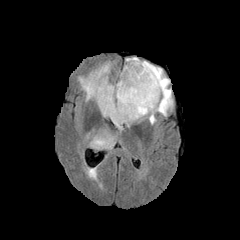
FLAIR magnetic resonance.
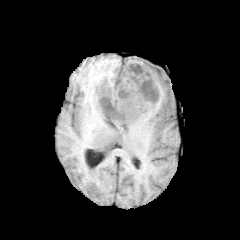
T1-weighted MRI.
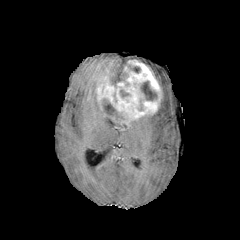
Post-contrast T1-weighted MR image of the same slice.
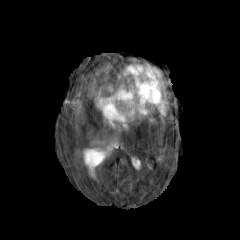
T2-weighted MR of the same slice.
Image size 240x240
Non-enhancing tumor core — [x1=102, y1=101, x2=123, y2=119], [x1=120, y1=90, x2=131, y2=98], [x1=138, y1=81, x2=158, y2=111], [x1=129, y1=66, x2=140, y2=73].
Edema — [x1=124, y1=57, x2=173, y2=125], [x1=78, y1=61, x2=111, y2=109], [x1=112, y1=121, x2=130, y2=132], [x1=90, y1=129, x2=116, y2=149].
Enhancing tumor — [x1=95, y1=60, x2=161, y2=127].